Brain; Slice 107 of 155
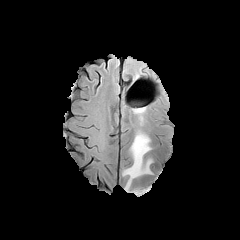
FLAIR MR.
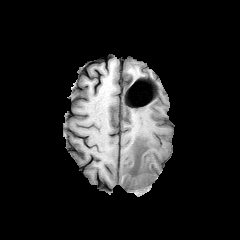
Same slice, T1-weighted MR.
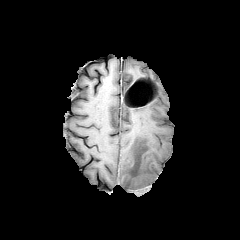
Post-contrast T1-weighted MR.
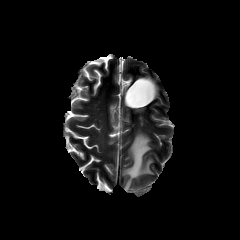
T2-weighted magnetic resonance of the same slice.
The edema is at [122,130,151,191].